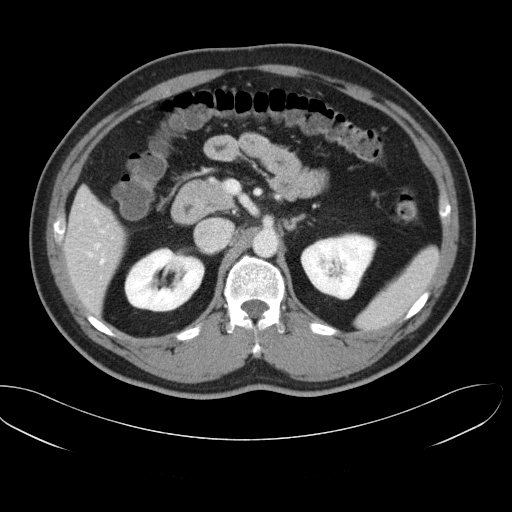
CT.
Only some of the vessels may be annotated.
<segmentation>
  <hepatic_vessel>94, 219, 98, 222; 99, 229, 104, 232; 85, 252, 93, 256; 100, 252, 104, 263; 80, 228, 81, 229; 94, 243, 99, 247; 81, 205, 82, 206; 100, 276, 101, 278; 91, 212, 94, 214</hepatic_vessel>
</segmentation>